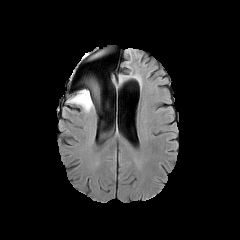
FLAIR magnetic resonance.
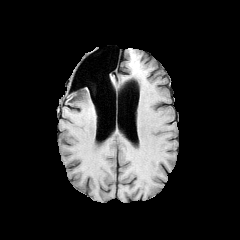
Same slice, T1-weighted magnetic resonance.
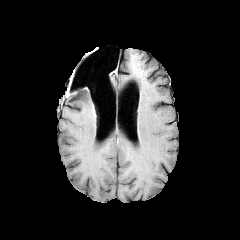
Post-contrast T1-weighted MR image of the same slice.
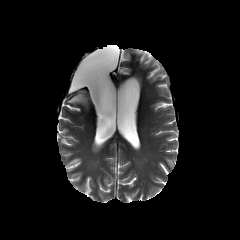
T2-weighted magnetic resonance of the same slice.
240x240
Segmented structures:
* edema: (67, 89, 94, 113)